CT; Image size 512x512; Abdomen; Slice 25 of 86; Image width 356 mm

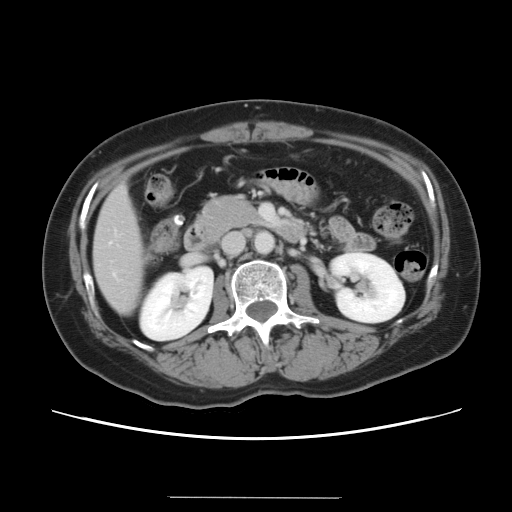

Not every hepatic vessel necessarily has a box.
Annotated regions:
* hepatic vessel: (114, 230, 118, 236), (109, 242, 111, 244)